512x512, CT, Slice 227 of 424

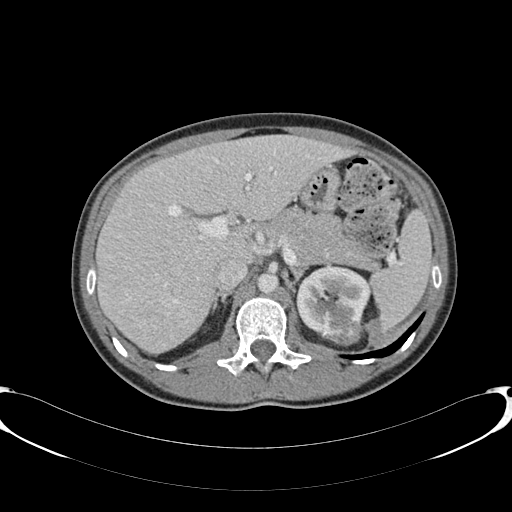
kidney: rect(297, 266, 369, 342) | liver: rect(96, 135, 353, 352)